Computed tomography; Slice 362 of 761 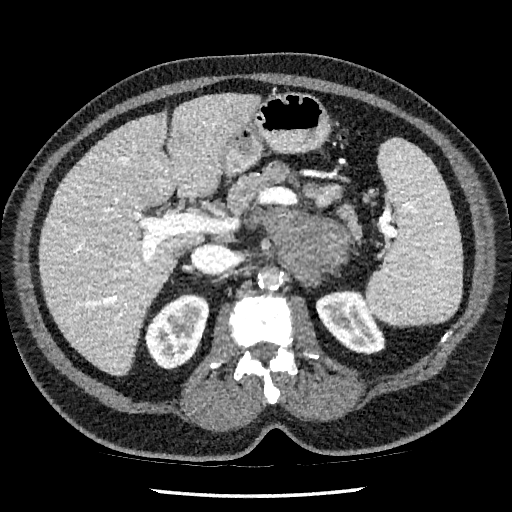 <segmentation>
  <kidney>box=[316, 292, 383, 352]; box=[146, 296, 208, 367]</kidney>
  <liver>box=[41, 94, 259, 374]</liver>
</segmentation>